FLAIR MRI.
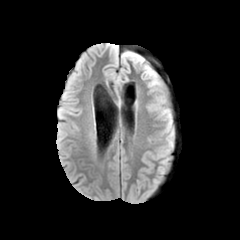
T1-weighted MR.
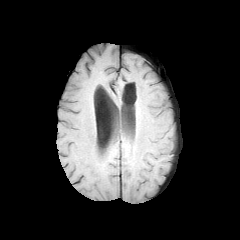
Post-contrast T1-weighted MRI.
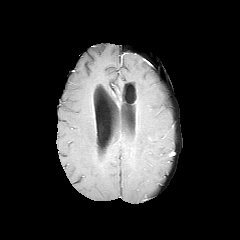
T2-weighted magnetic resonance.
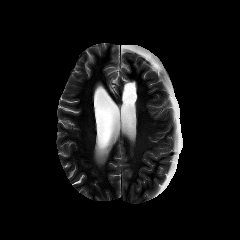
240x240 px | Brain
Findings:
- edema: <bbox>146, 65, 156, 78</bbox>